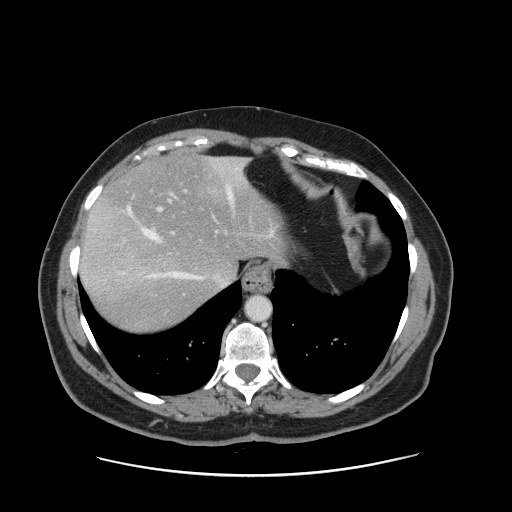

CT scan slice, Liver

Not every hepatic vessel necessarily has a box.
Findings:
* hepatic vessel: rect(158, 207, 162, 210); rect(169, 200, 170, 201); rect(121, 272, 123, 273); rect(172, 272, 178, 276); rect(235, 168, 238, 169); rect(269, 228, 272, 235); rect(227, 188, 232, 202)